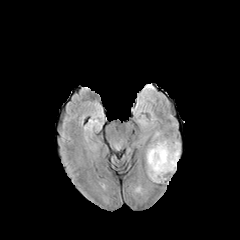
FLAIR magnetic resonance.
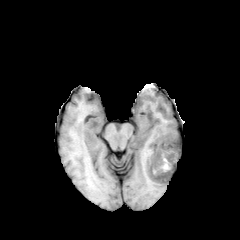
T1-weighted MR image of the same slice.
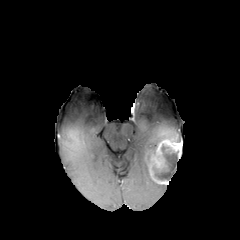
Post-contrast T1-weighted MRI of the same slice.
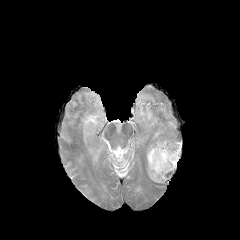
Same slice, T2-weighted MR.
240x240 px
Enhancing tumor — rect(157, 139, 182, 158).
Edema — rect(146, 130, 164, 156).
Non-enhancing tumor core — rect(146, 143, 178, 183).